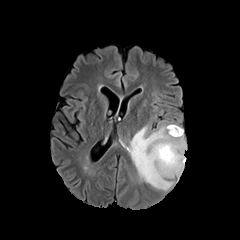
FLAIR MR image.
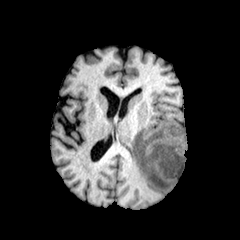
T1-weighted MRI.
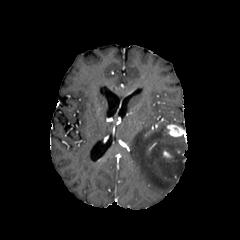
Post-contrast T1-weighted MR.
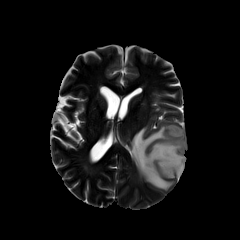
T2-weighted MR.
• enhancing tumor: bbox(167, 124, 184, 136)
• edema: bbox(130, 120, 187, 190)